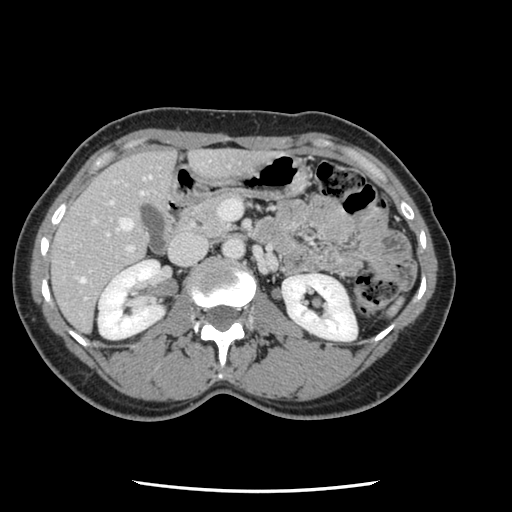

512x512 px. CT.
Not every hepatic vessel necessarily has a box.
hepatic_vessel:
  - region(140, 191, 142, 193)
  - region(80, 278, 84, 281)
  - region(110, 201, 112, 203)
  - region(119, 217, 131, 229)
  - region(143, 175, 150, 179)
  - region(127, 245, 132, 250)